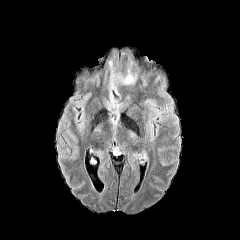
FLAIR MRI.
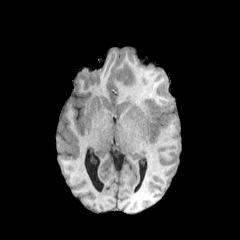
T1-weighted MRI.
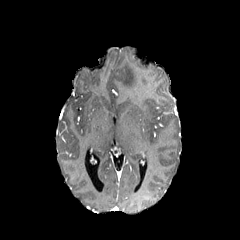
Post-contrast T1-weighted magnetic resonance.
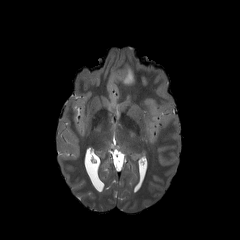
T2-weighted MR image.
The edema is bounded by [x1=122, y1=73, x2=135, y2=84].